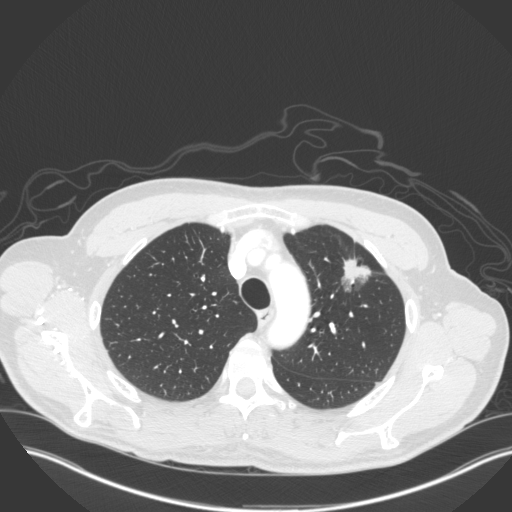

CT slice | 512x512 px
Lung tumor at box=[340, 254, 372, 292].